CT slice. Slice 20/43.

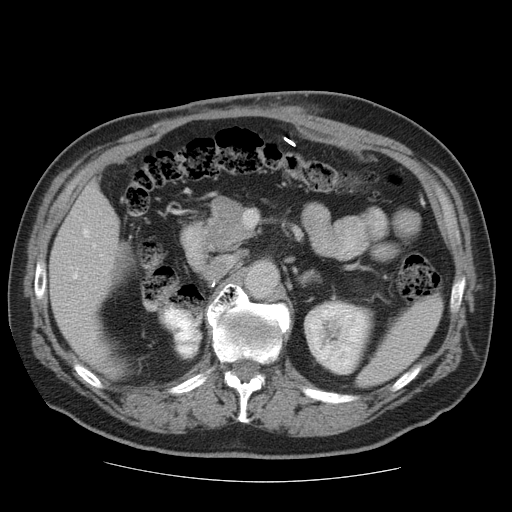
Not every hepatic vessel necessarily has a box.
Hepatic vessel: x1=73 y1=272 x2=77 y2=277, x1=83 y1=224 x2=88 y2=238, x1=80 y1=218 x2=81 y2=219, x1=85 y1=276 x2=86 y2=280, x1=83 y1=311 x2=85 y2=312, x1=93 y1=243 x2=95 y2=246, x1=103 y1=269 x2=104 y2=271.